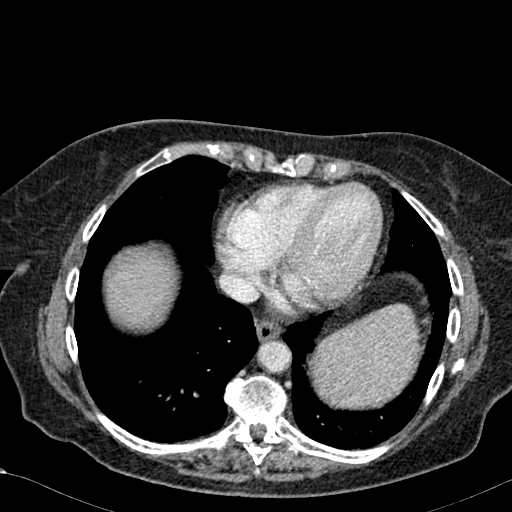 CT, Image size 512x512
Liver: rect(110, 256, 169, 323).